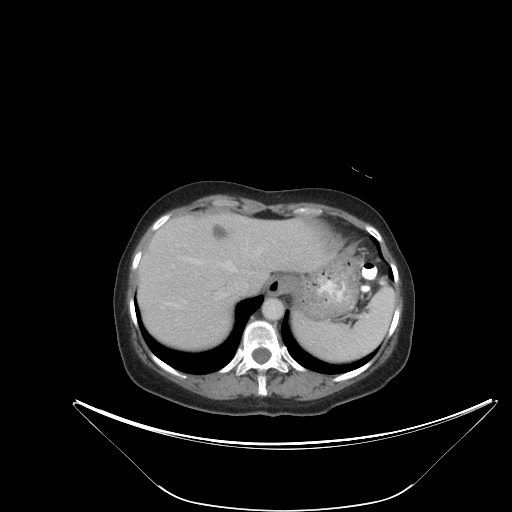

CT
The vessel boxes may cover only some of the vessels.
hepatic vessel: x1=219, y1=260, x2=236, y2=271; x1=252, y1=247, x2=261, y2=257; x1=221, y1=278, x2=245, y2=291